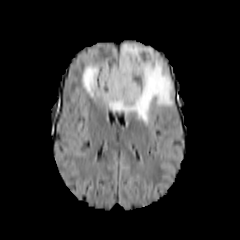
FLAIR MR image.
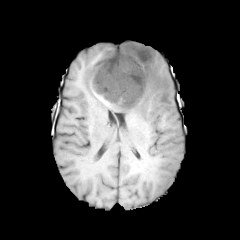
Same slice, T1-weighted MR.
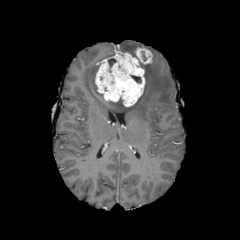
Post-contrast T1-weighted MR.
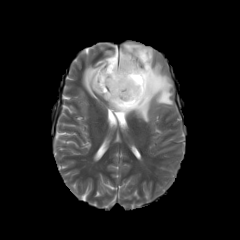
Same slice, T2-weighted MRI.
Head
Non-enhancing tumor core — 114:97:123:107, 108:58:116:68.
Edema — 82:42:173:126.
Enhancing tumor — 94:51:145:106, 133:48:152:64.